MRI, Cardiac
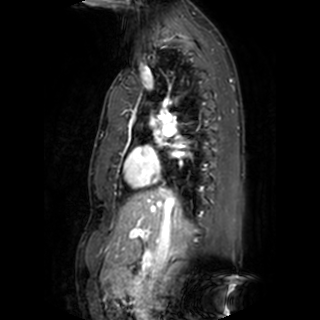
left atrium: (left=172, top=149, right=182, bottom=156), (left=155, top=136, right=162, bottom=144)